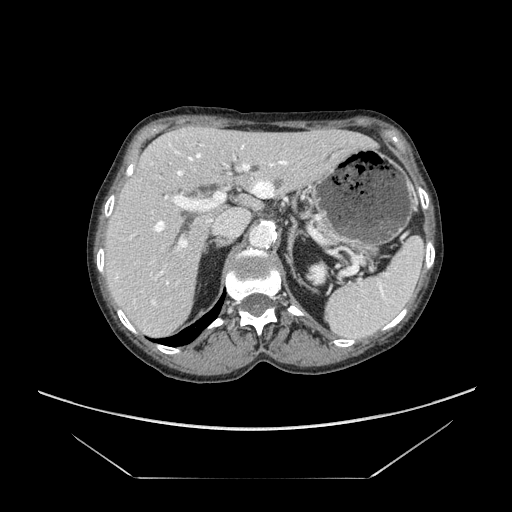
CT slice. 512x512. {
  "pancreas": [
    "left=316, top=220, right=337, bottom=241"
  ]
}